Field of view 240 mm wide, 1.00 mm slice spacing, Head
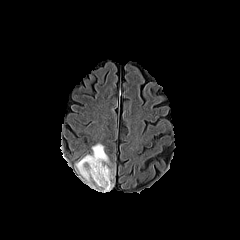
FLAIR MRI.
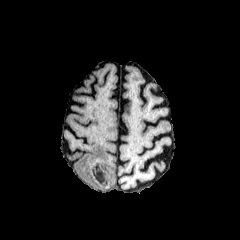
Same slice, T1-weighted MR.
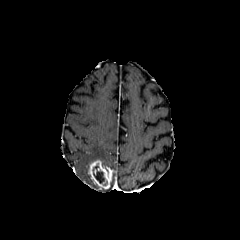
Post-contrast T1-weighted MR of the same slice.
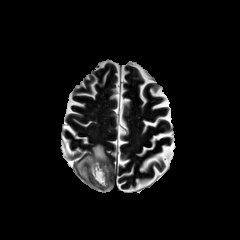
T2-weighted MR of the same slice.
Non-enhancing tumor core = x1=93 y1=171 x2=104 y2=183.
Edema = x1=76 y1=144 x2=108 y2=181.
Enhancing tumor = x1=87 y1=160 x2=114 y2=188.